FLAIR MR image.
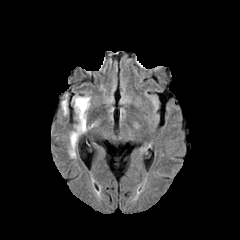
T1-weighted MR.
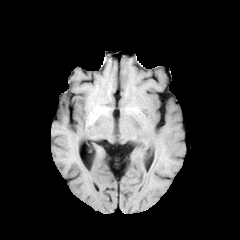
Post-contrast T1-weighted MR.
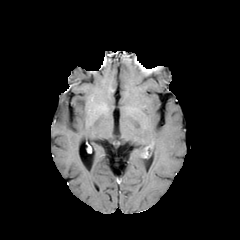
T2-weighted MR image.
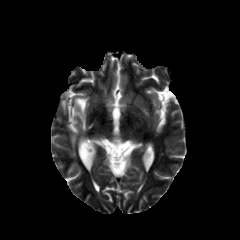
Head
{"edema": ["[62,99,68,115]", "[69,94,93,158]"]}